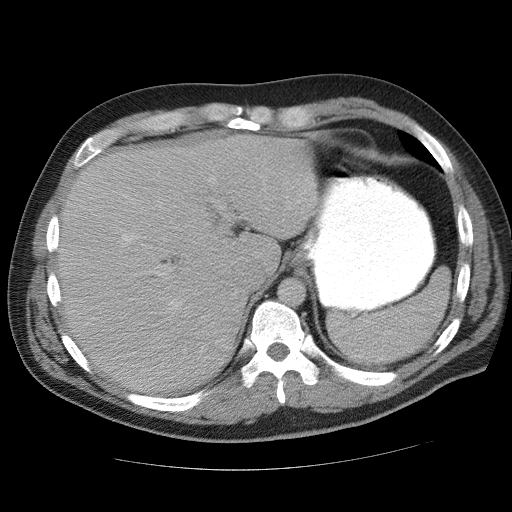

CT slice

spleen:
  - (327,269,450,364)